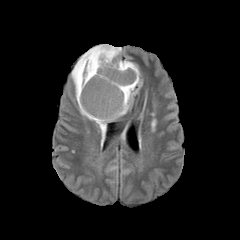
FLAIR magnetic resonance.
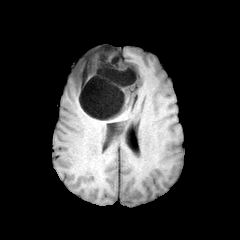
T1-weighted MRI.
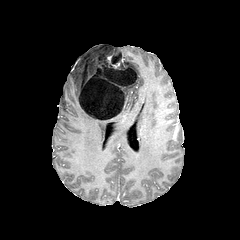
Post-contrast T1-weighted magnetic resonance of the same slice.
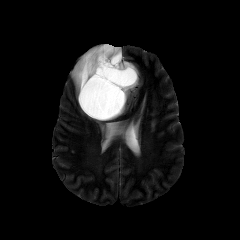
T2-weighted magnetic resonance.
240x240 | Head
Findings:
• non-enhancing tumor core: x1=78 y1=46 x2=137 y2=120
• edema: x1=71 y1=46 x2=113 y2=141, x1=122 y1=60 x2=142 y2=114